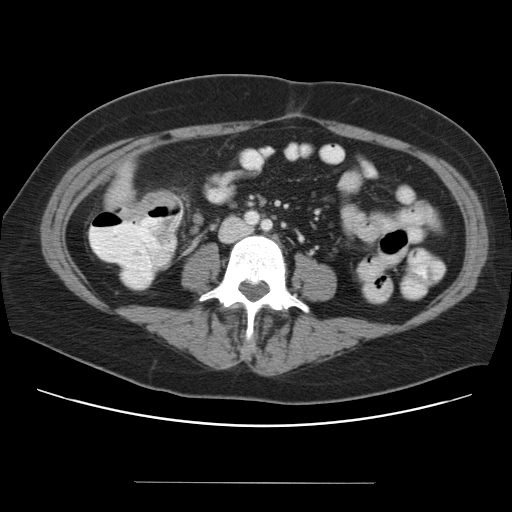
Image size 512x512; Computed tomography
Segmented structures:
* colon tumor: 121:192:174:220, 156:220:170:242